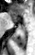 MRI
- anterior hippocampus: [12, 15, 16, 21]
- posterior hippocampus: [14, 32, 25, 47]